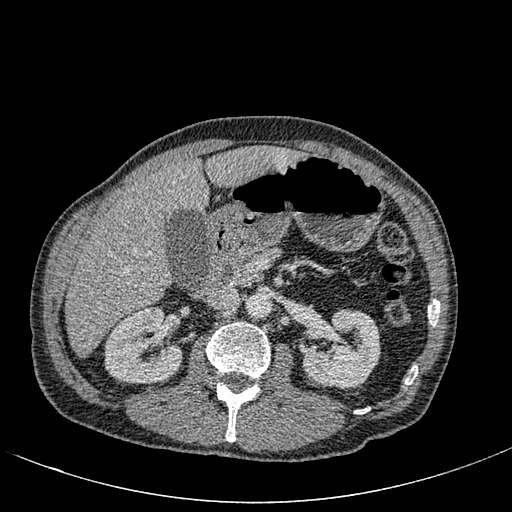

CT image
2 liver regions are bounded by (left=66, top=159, right=209, bottom=356), (left=206, top=146, right=306, bottom=187). 2 kidney regions appear at (left=105, top=307, right=181, bottom=383), (left=299, top=308, right=379, bottom=388).